Slice 16/41 | CT slice | Abdomen 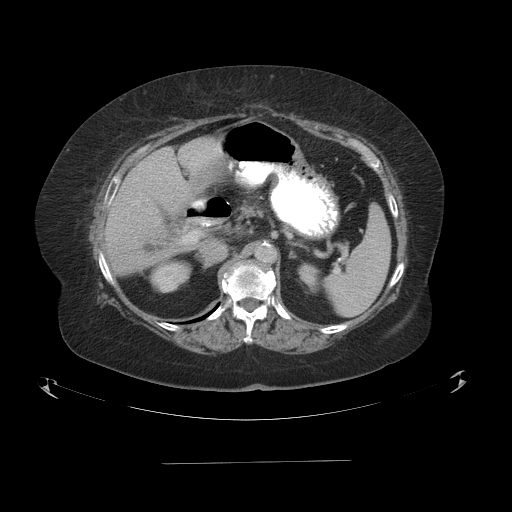

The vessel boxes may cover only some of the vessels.
{"hepatic_vessel": ["(x1=182, y1=231, x2=199, y2=242)"]}